Field of view 240x240 mm | 240x240 px | Slice index 68
FLAIR MRI.
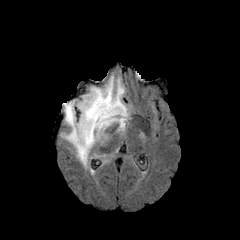
T1-weighted magnetic resonance.
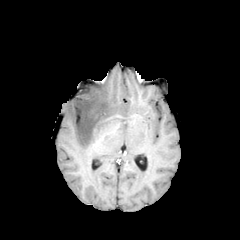
Post-contrast T1-weighted MRI.
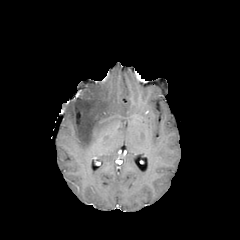
T2-weighted MR image.
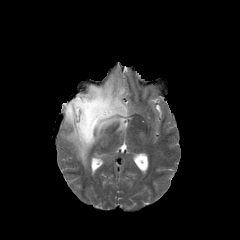
Annotated regions:
* edema: 62 76 130 167
* non-enhancing tumor core: 70 92 111 140